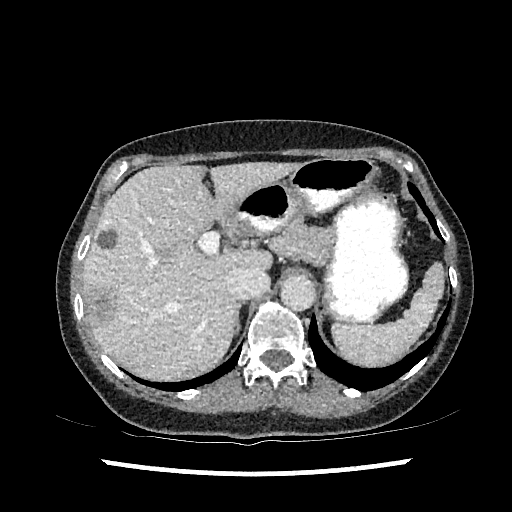
CT, 512x512 px
Liver lesion — bbox(98, 230, 117, 249); bbox(86, 285, 115, 325).
Liver — bbox(84, 162, 295, 377).